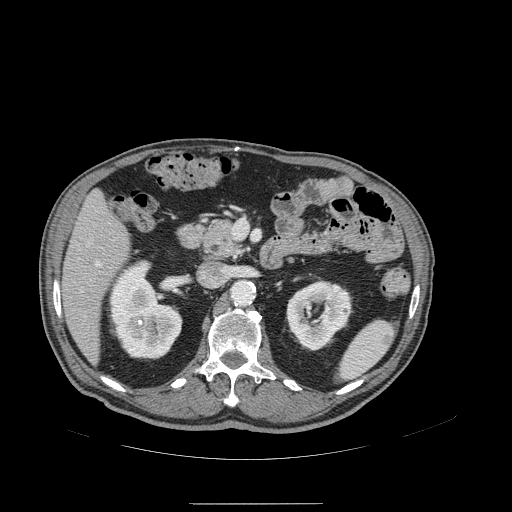

CT image

Pancreas: bounding box {"x1": 201, "y1": 216, "x2": 242, "y2": 260}.